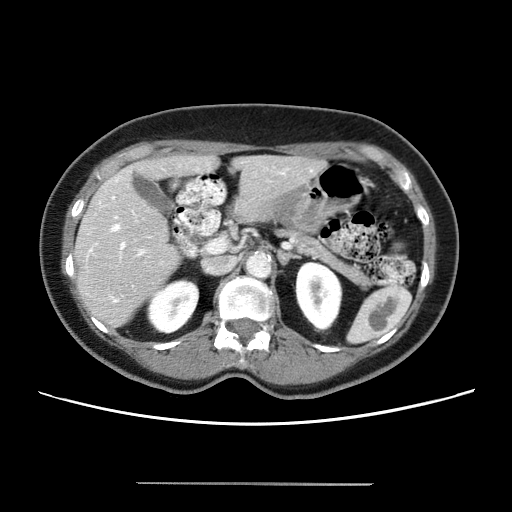 Image size 512x512, Liver, CT scan slice
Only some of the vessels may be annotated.
Hepatic vessel = x1=121, y1=244, x2=123, y2=246; x1=112, y1=225, x2=118, y2=229.